Head | 240x240 | Slice index 73
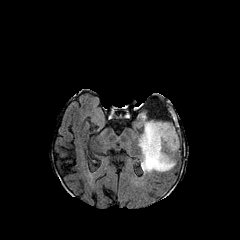
FLAIR magnetic resonance.
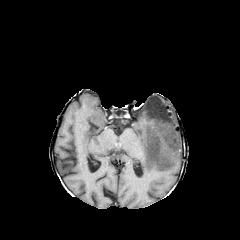
T1-weighted MR image.
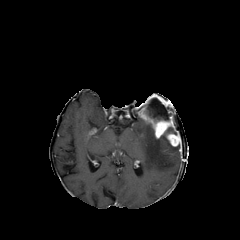
Post-contrast T1-weighted magnetic resonance.
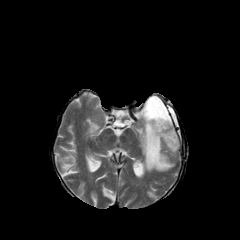
Same slice, T2-weighted MR image.
<segmentation>
  <non-enhancing_tumor_core>x1=139 y1=94 x2=175 y2=120, x1=156 y1=132 x2=181 y2=149</non-enhancing_tumor_core>
  <edema>x1=138 y1=117 x2=177 y2=174</edema>
  <enhancing_tumor>x1=140 y1=109 x2=179 y2=146</enhancing_tumor>
</segmentation>